Slice 124 of 155; 240x240; Head
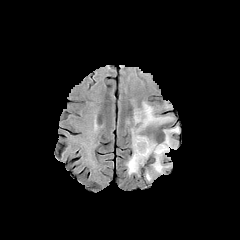
FLAIR magnetic resonance.
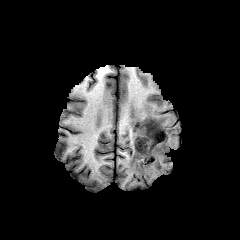
T1-weighted MRI of the same slice.
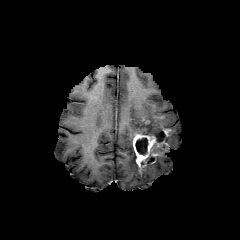
Post-contrast T1-weighted MR.
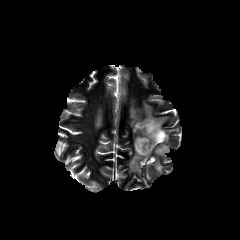
Same slice, T2-weighted MR.
enhancing tumor: left=133, top=134, right=156, bottom=166 | edema: left=169, top=127, right=178, bottom=133; left=144, top=136, right=171, bottom=172; left=126, top=150, right=143, bottom=174; left=132, top=104, right=172, bottom=138 | non-enhancing tumor core: left=135, top=138, right=147, bottom=154; left=142, top=119, right=165, bottom=143